Field of view 240 mm wide, 1.00 mm slice spacing
FLAIR MRI.
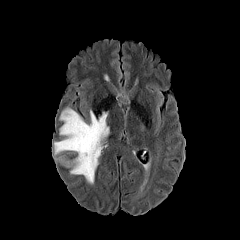
T1-weighted magnetic resonance.
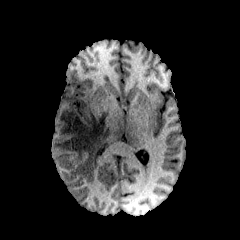
Post-contrast T1-weighted MRI.
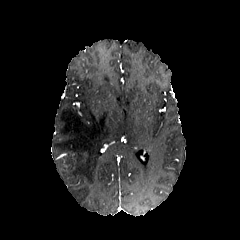
T2-weighted MR image.
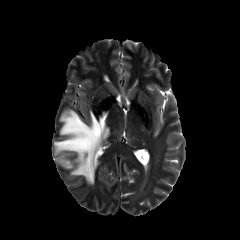
The edema is at l=53, t=107, r=109, b=186.